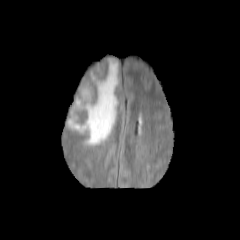
FLAIR magnetic resonance.
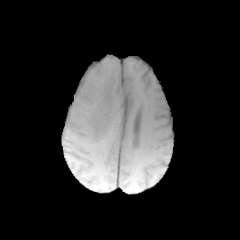
T1-weighted MR image of the same slice.
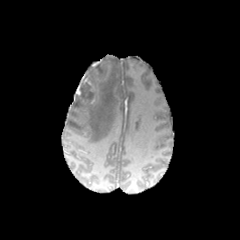
Post-contrast T1-weighted MRI.
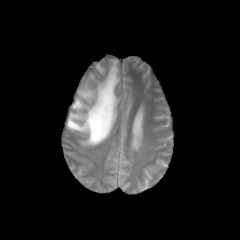
T2-weighted MR.
Image size 240x240
<segmentation>
  <edema>(left=67, top=59, right=119, bottom=146)</edema>
  <non-enhancing_tumor_core>(left=76, top=79, right=96, bottom=108)</non-enhancing_tumor_core>
</segmentation>